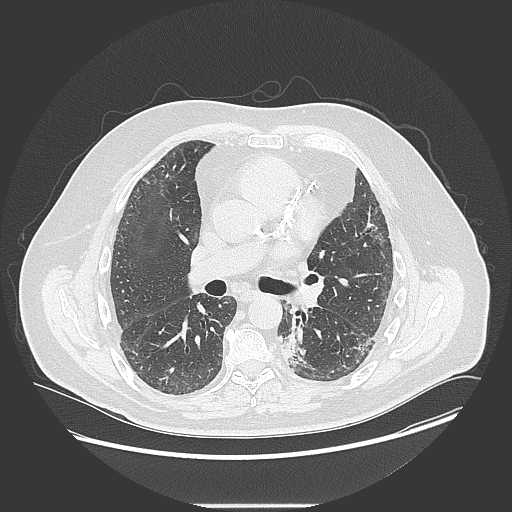 Lung; Computed tomography
<segmentation>
  <lung_tumor>(left=278, top=298, right=330, bottom=379)</lung_tumor>
</segmentation>